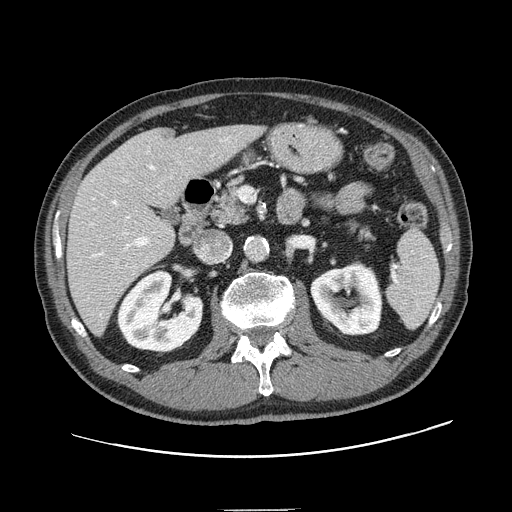 Abdomen, Image size 512x512, CT slice
The pancreas is bounded by rect(210, 177, 249, 228).